CT

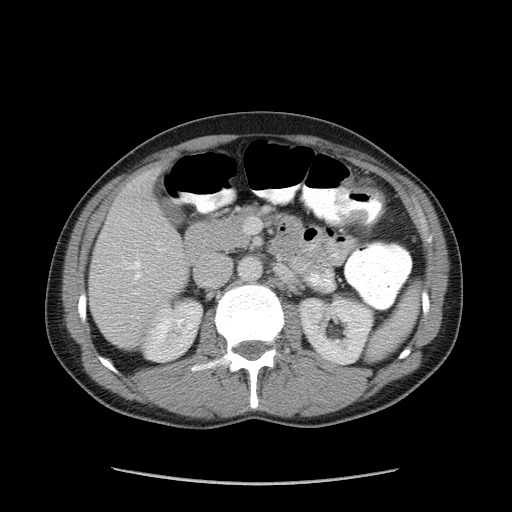

{"colon_tumor": ["x1=340, y1=210, x2=367, y2=225", "x1=344, y1=178, x2=384, y2=201"]}